Field of view 432x432 mm; 512x512; Abdomen; CT slice; Slice 309 of 461

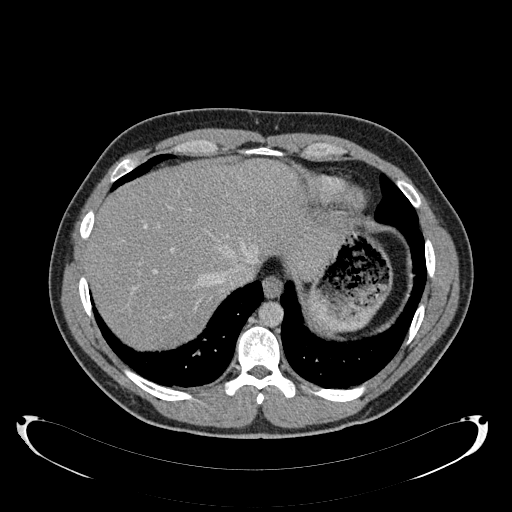
The liver is located at <box>86,159,339,347</box>.